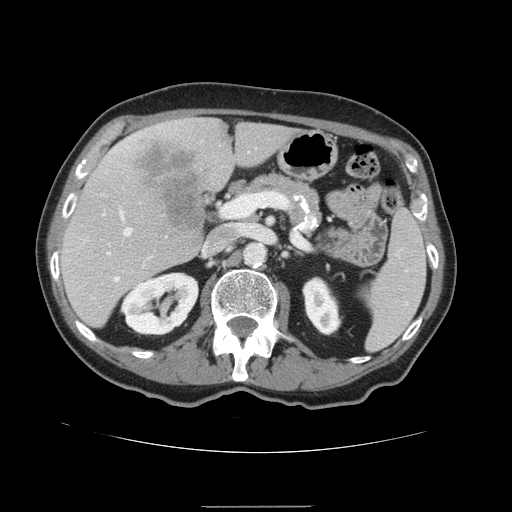
CT image, Liver
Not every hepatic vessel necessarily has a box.
Findings:
* hepatic vessel: bbox(221, 194, 255, 218); bbox(226, 222, 245, 234); bbox(125, 227, 132, 235); bbox(121, 212, 123, 218); bbox(114, 277, 118, 280); bbox(203, 241, 224, 254)
* liver tumor: bbox(131, 139, 206, 232)